CT scan slice | Slice 46 of 55
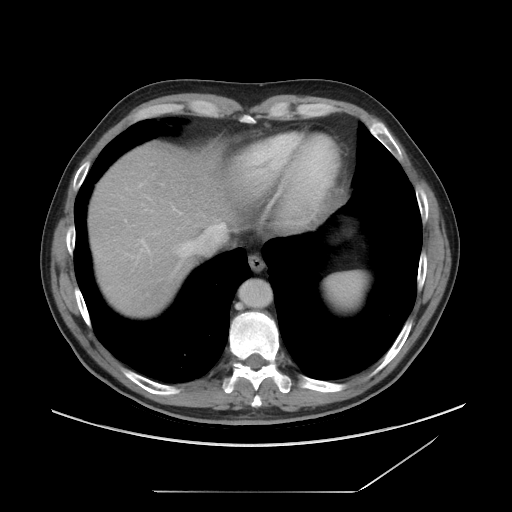
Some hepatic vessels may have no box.
4 hepatic vessel regions are bounded by <box>181,244,194,253</box>, <box>174,262,181,272</box>, <box>204,226,222,236</box>, <box>171,273,173,275</box>.